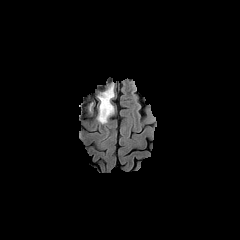
FLAIR magnetic resonance.
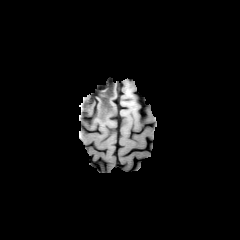
T1-weighted magnetic resonance.
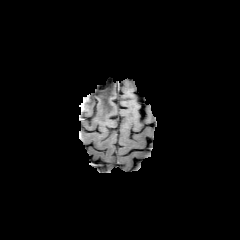
Post-contrast T1-weighted MRI of the same slice.
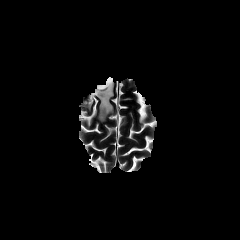
T2-weighted MR.
{"edema": ["region(97, 83, 114, 123)"]}